Slice 385 of 826. CT scan slice.
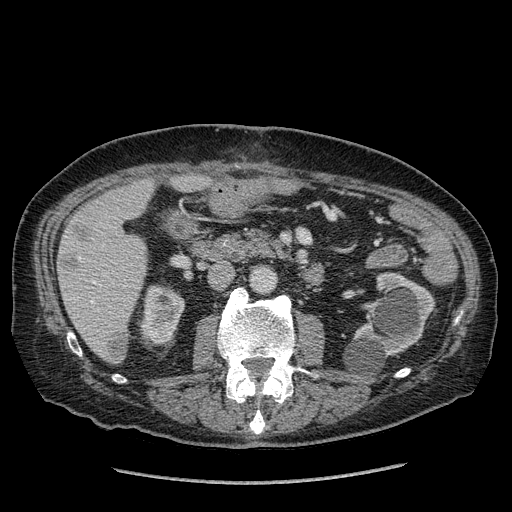 Liver lesion: bounding box (75, 222, 85, 236), (59, 253, 78, 266), (108, 332, 127, 361).
Liver: bounding box (58, 179, 153, 362), (171, 174, 212, 191).
Kidney: bounding box (142, 286, 183, 343), (354, 272, 434, 355).